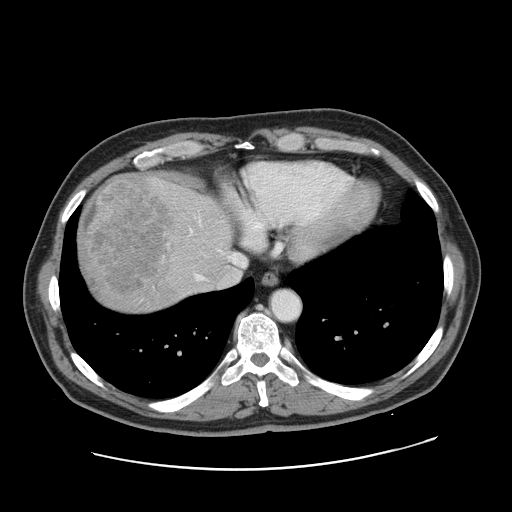 Computed tomography

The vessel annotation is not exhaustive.
<segmentation>
  <liver_tumor>box(81, 176, 172, 294)</liver_tumor>
  <hepatic_vessel>box(195, 216, 197, 217); box(228, 255, 235, 259); box(190, 228, 192, 233); box(198, 218, 199, 222)</hepatic_vessel>
</segmentation>